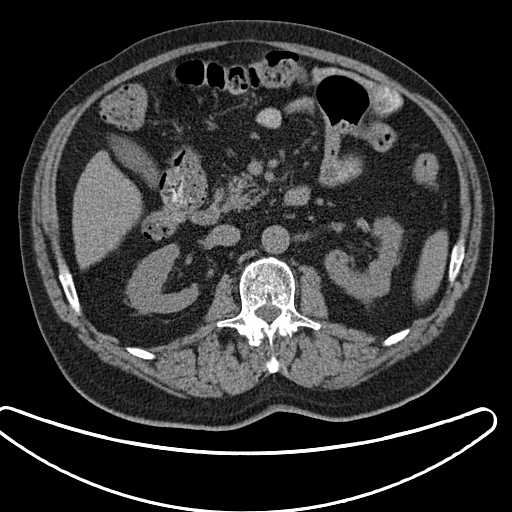

Abdomen, CT
spleen: 415:233:447:299